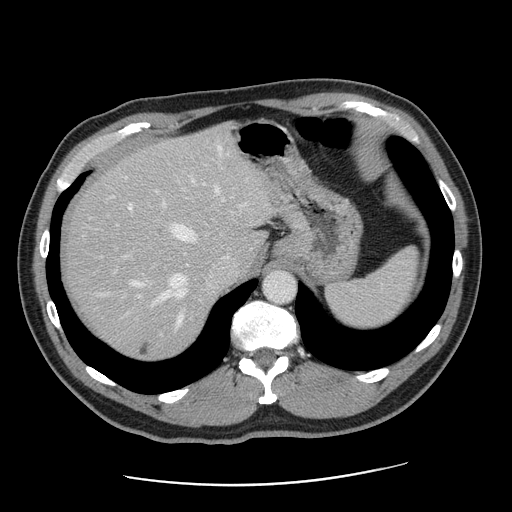
CT image | Image size 512x512

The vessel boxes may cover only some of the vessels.
<segmentation>
  <liver_tumor>x1=156 y1=226 x2=166 y2=238, x1=137 y1=338 x2=154 y2=358</liver_tumor>
  <hepatic_vessel>x1=125 y1=256 x2=126 y2=257, x1=218 y1=145 x2=219 y2=147, x1=239 y1=204 x2=244 y2=205, x1=164 y1=200 x2=164 y2=203, x1=172 y1=224 x2=192 y2=239, x1=131 y1=281 x2=139 y2=285, x1=150 y1=274 x2=185 y2=306, x1=221 y1=197 x2=224 y2=200, x1=202 y1=244 x2=246 y2=283, x1=129 y1=204 x2=132 y2=208, x1=177 y1=316 x2=182 y2=325, x1=97 y1=293 x2=102 y2=295, x1=215 y1=186 x2=218 y2=191</hepatic_vessel>
</segmentation>